MR image | Field of view 37 mm wide, 1.00 mm slice spacing
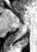 Posterior hippocampus — bbox=[6, 36, 18, 45].